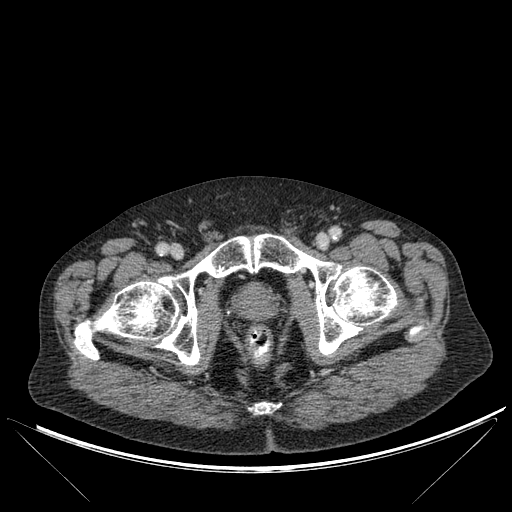
CT scan slice, Image size 512x512

Bone = region(255, 402, 272, 413); region(410, 325, 423, 336); region(74, 234, 397, 365).